Image size 512x512. CT.
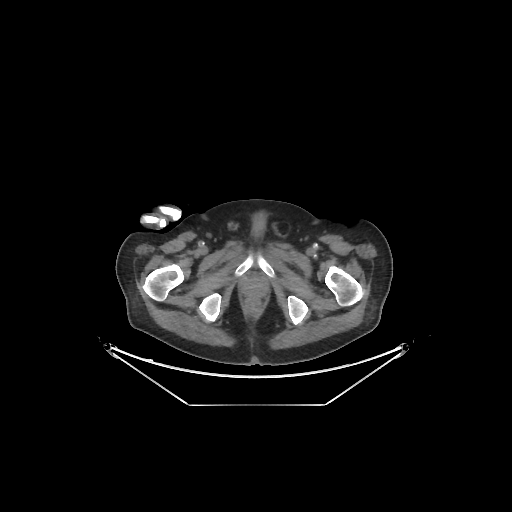 Segmented structures:
* bone: [235, 255, 252, 275], [325, 266, 364, 305], [142, 264, 183, 300], [257, 256, 274, 276], [199, 293, 221, 321], [287, 296, 307, 324], [142, 216, 165, 226], [159, 207, 180, 220]